CT, Slice 529/896
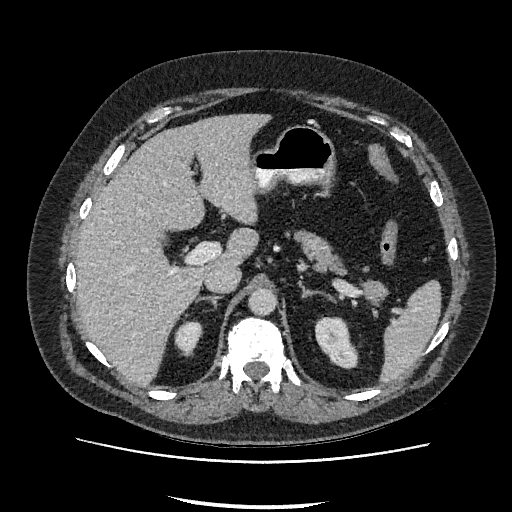

Segmented structures:
* liver: 76 115 268 384
* kidney: 316 319 356 366, 177 323 199 350